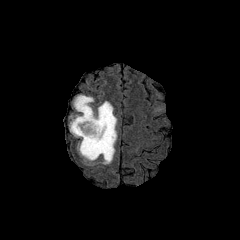
FLAIR magnetic resonance.
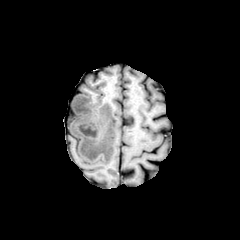
Same slice, T1-weighted MR.
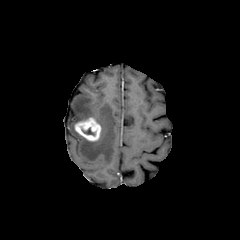
Post-contrast T1-weighted magnetic resonance of the same slice.
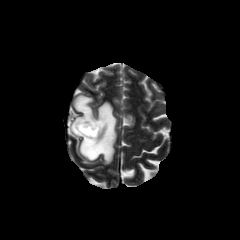
T2-weighted MR.
240x240 px
<segmentation>
  <edema>region(68, 94, 117, 165)</edema>
  <enhancing_tumor>region(74, 117, 101, 141)</enhancing_tumor>
  <non-enhancing_tumor_core>region(82, 128, 93, 134)</non-enhancing_tumor_core>
</segmentation>